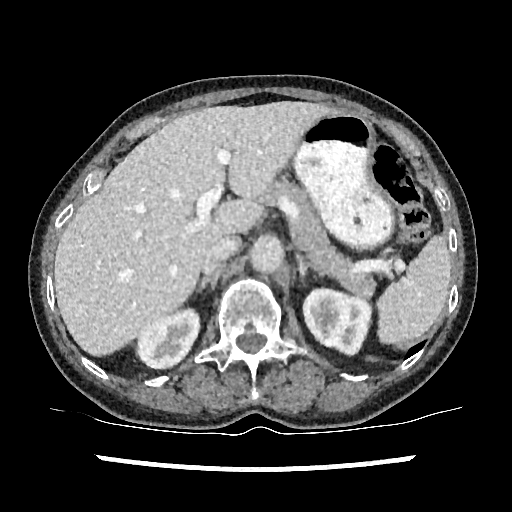
CT slice

kidney: box(304, 290, 371, 353); box(139, 311, 198, 371) | liver: box(55, 102, 332, 354)